320x320, MR image
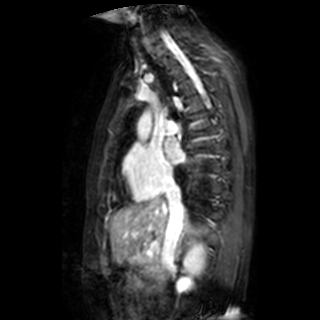

The left atrium is bounded by <box>164,138,185,163</box>.